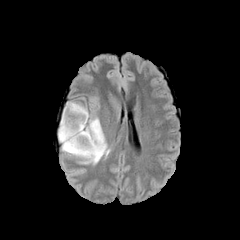
FLAIR MR.
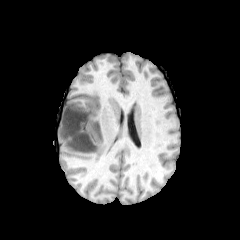
Same slice, T1-weighted MR.
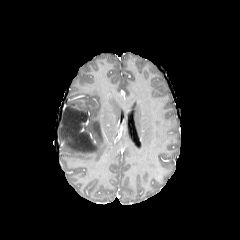
Post-contrast T1-weighted MRI of the same slice.
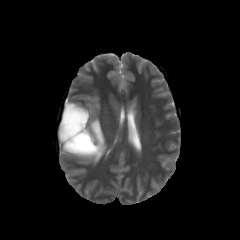
T2-weighted magnetic resonance of the same slice.
240x240 px. Head.
{"edema": ["box=[60, 102, 110, 164]"], "non-enhancing_tumor_core": ["box=[60, 102, 100, 156]"]}